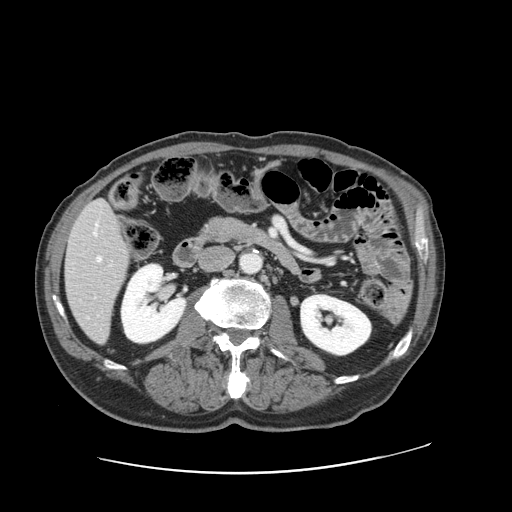
Image size 512x512. CT slice. Liver.

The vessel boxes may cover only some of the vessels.
{
  "hepatic_vessel": [
    "<box>97,257,100,260</box>",
    "<box>95,222,97,225</box>",
    "<box>93,231,96,234</box>"
  ]
}